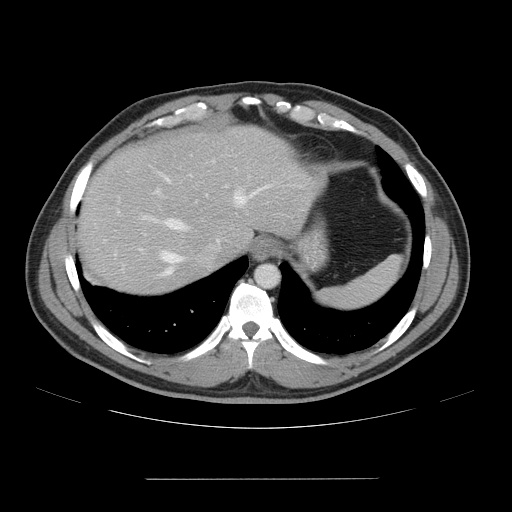
CT

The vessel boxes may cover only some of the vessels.
hepatic_vessel:
  - bbox=[117, 210, 118, 212]
  - bbox=[161, 174, 168, 180]
  - bbox=[155, 189, 160, 193]
  - bbox=[163, 219, 185, 229]
  - bbox=[235, 187, 267, 204]
  - bbox=[162, 269, 172, 274]
  - bbox=[139, 216, 145, 218]
  - bbox=[161, 252, 182, 263]
  - bbox=[226, 185, 227, 186]
  - bbox=[139, 249, 141, 250]